Slice index 114; 240x240
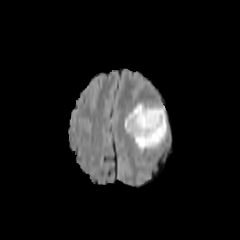
FLAIR MRI.
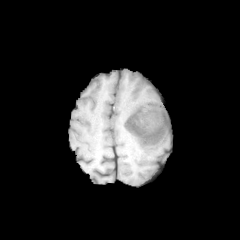
Same slice, T1-weighted MR.
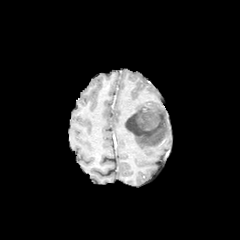
Post-contrast T1-weighted magnetic resonance of the same slice.
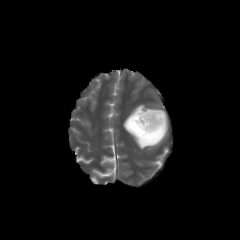
Same slice, T2-weighted magnetic resonance.
The non-enhancing tumor core lies within [x1=126, y1=109, x2=161, y2=137]. The edema is bounded by [x1=125, y1=104, x2=170, y2=149].